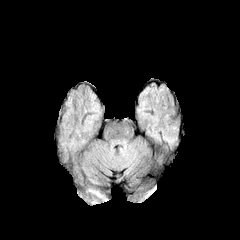
FLAIR magnetic resonance.
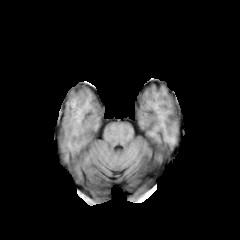
T1-weighted MRI.
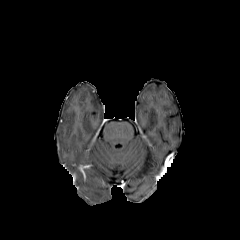
Post-contrast T1-weighted MRI of the same slice.
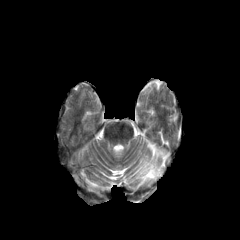
Same slice, T2-weighted MRI.
240x240 | Brain
The edema is at <bbox>89, 188, 103, 197</bbox>.